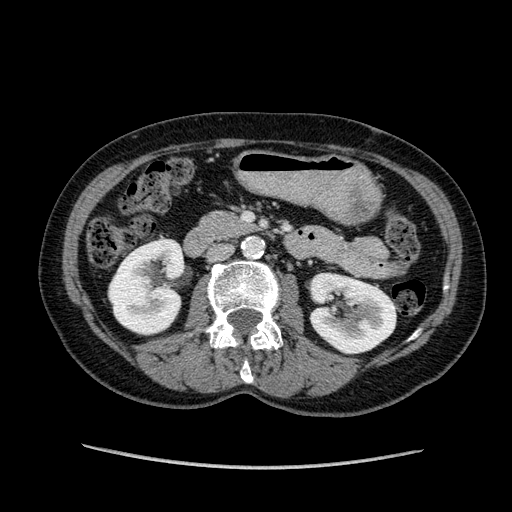
CT slice
2 kidney regions are located at {"x1": 109, "y1": 240, "x2": 183, "y2": 333}, {"x1": 311, "y1": 274, "x2": 395, "y2": 352}.